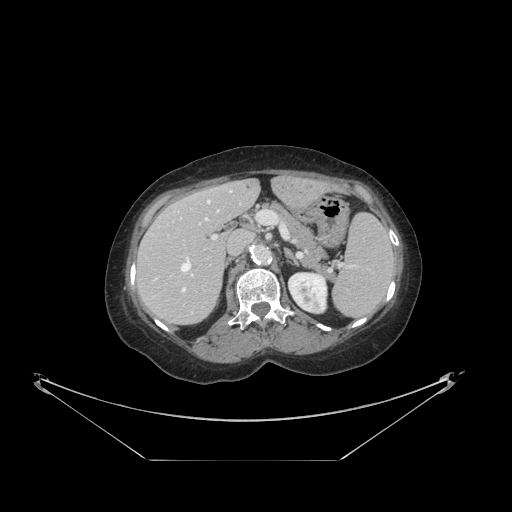

CT
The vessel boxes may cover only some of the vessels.
9 hepatic vessel regions are located at 181, 258, 189, 270; 257, 210, 277, 223; 212, 235, 216, 238; 182, 288, 184, 291; 280, 224, 281, 231; 217, 210, 219, 212; 207, 200, 209, 202; 205, 218, 208, 220; 230, 190, 231, 191.